240x240; Head
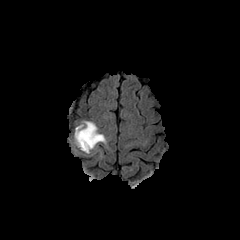
FLAIR MRI.
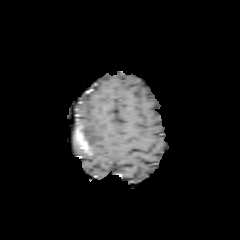
T1-weighted MRI.
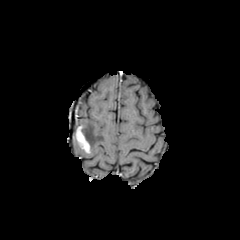
Post-contrast T1-weighted MR.
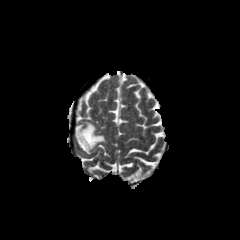
T2-weighted MR image of the same slice.
* enhancing tumor: (x1=75, y1=125, x2=90, y2=153)
* edema: (x1=82, y1=121, x2=106, y2=152)
* non-enhancing tumor core: (x1=82, y1=130, x2=91, y2=145)